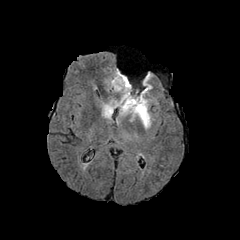
FLAIR MRI.
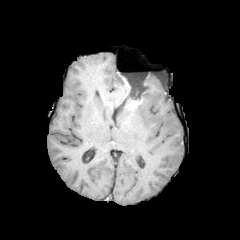
T1-weighted MR.
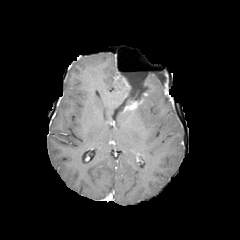
Post-contrast T1-weighted MR image.
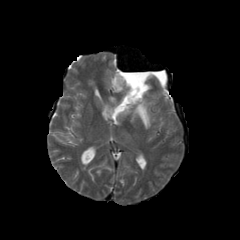
T2-weighted MRI.
Findings:
* non-enhancing tumor core: 118 76 147 110, 114 74 123 89
* enhancing tumor: 124 101 139 111
* edema: 102 72 129 119, 119 74 154 129